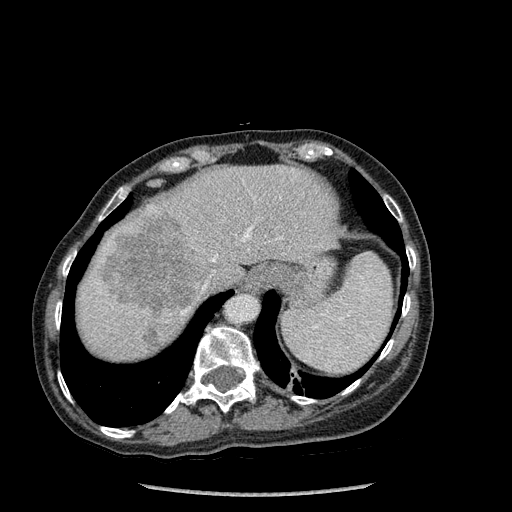
CT; Abdomen
3 lung regions are bounded by left=349, top=170, right=408, bottom=290; left=253, top=291, right=362, bottom=398; left=60, top=196, right=229, bottom=426. 12 bone regions appear at left=383, top=195, right=402, bottom=221; left=58, top=372, right=71, bottom=401; left=54, top=301, right=61, bottom=329; left=406, top=246, right=416, bottom=269; left=99, top=187, right=126, bottom=220; left=342, top=379, right=360, bottom=394; left=100, top=427, right=133, bottom=438; left=379, top=339, right=393, bottom=359; left=62, top=250, right=76, bottom=276; left=291, top=396, right=315, bottom=404; left=402, top=294, right=410, bottom=316; left=165, top=326, right=259, bottom=413. The liver appears at left=76, top=165, right=344, bottom=361. 2 focal liver lesion regions are located at left=144, top=329, right=158, bottom=346; left=100, top=214, right=206, bottom=314.